MR image. Slice 21 of 37. Image width 34 mm.
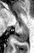 <segmentation>
  <posterior_hippocampus>box=[13, 25, 28, 42]</posterior_hippocampus>
</segmentation>